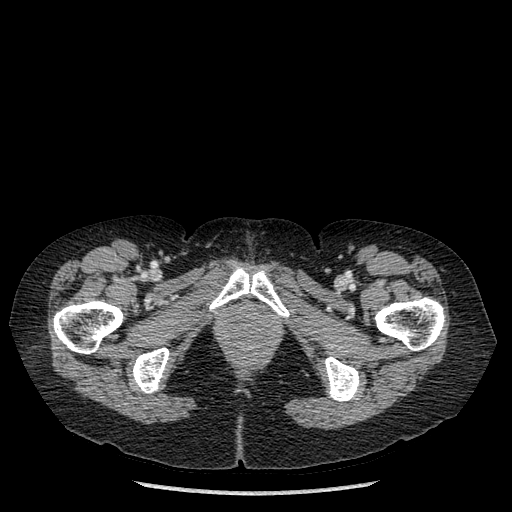

CT image
Bone at 132:347:169:393, 375:297:444:350, 209:265:289:319, 324:356:360:401, 53:299:123:353.